CT slice. 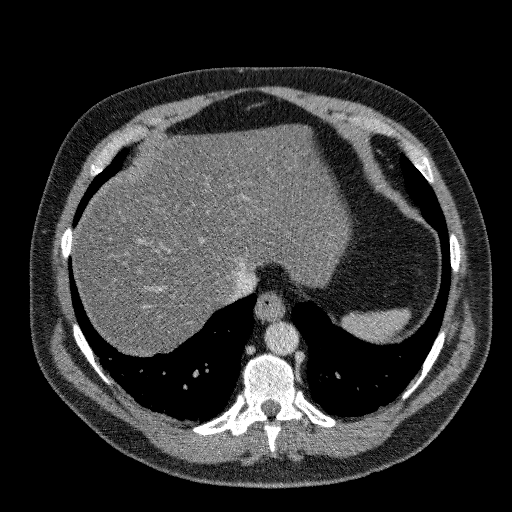

Segmented structures:
- liver: [71, 124, 342, 354]